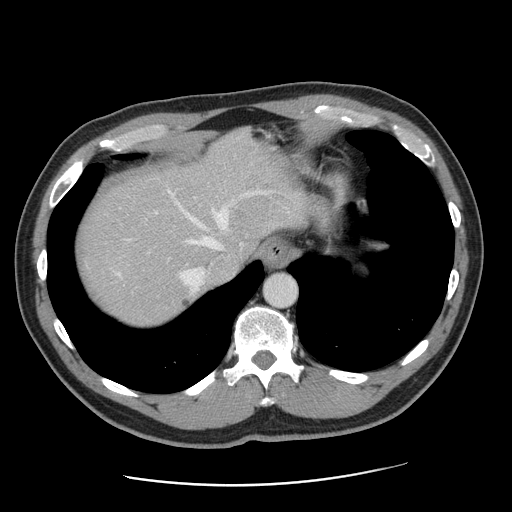
512x512 px; CT image
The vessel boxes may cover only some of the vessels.
Hepatic vessel: bounding box <box>214,207,228,227</box>, <box>181,236,246,293</box>, <box>246,193,253,194</box>, <box>171,192,200,225</box>, <box>119,273,120,275</box>.
Liver tumor: bounding box <box>180,297,191,309</box>.